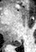
MRI slice.

- posterior hippocampus: bbox=[11, 41, 21, 46]